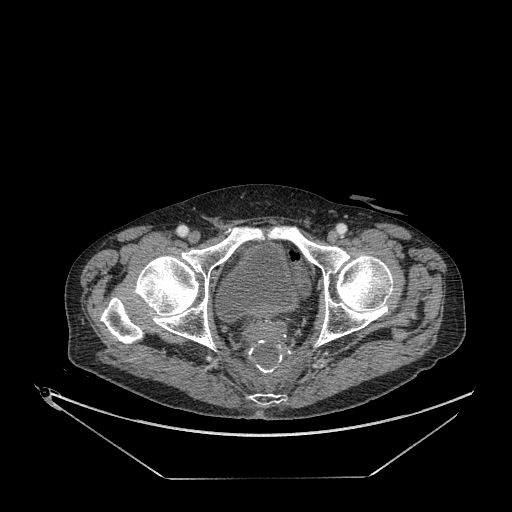
Lower abdomen; Image size 512x512; CT
urinary_bladder:
  - bbox(215, 241, 302, 322)